CT; Lower abdomen; Image size 512x512; Field of view 388 mm wide, 0.70 mm slice spacing
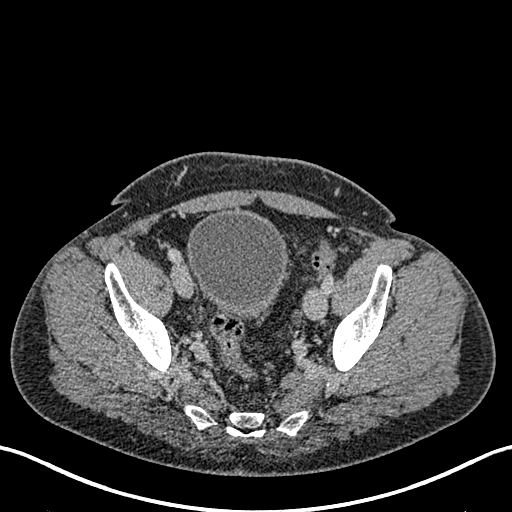
The urinary bladder is located at 187, 212, 289, 320.